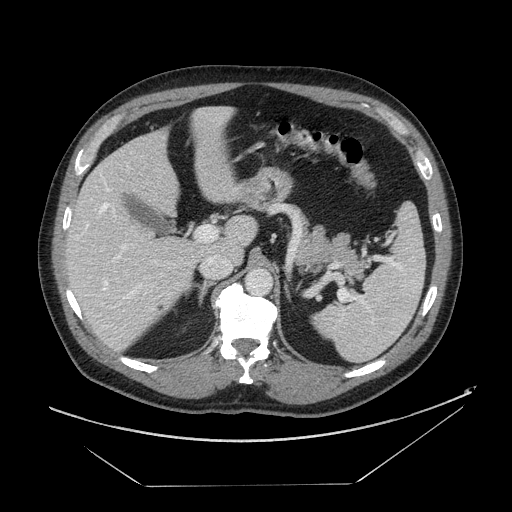

CT. Annotated regions:
- pancreas: (x1=294, y1=226, x2=367, y2=279)